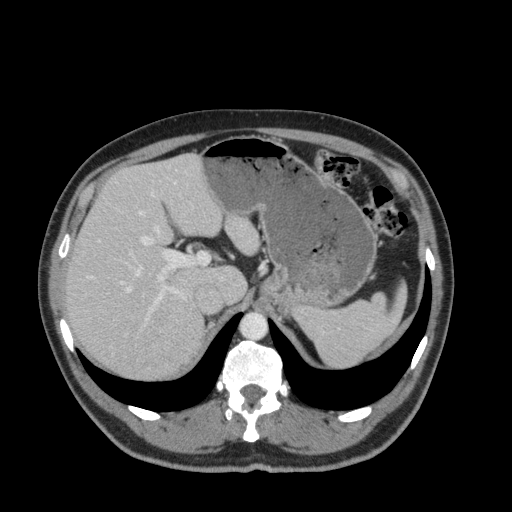

512x512 px; CT image
Segmented structures:
- liver: l=379, t=280, r=406, b=337; l=226, t=215, r=258, b=253; l=66, t=154, r=246, b=378